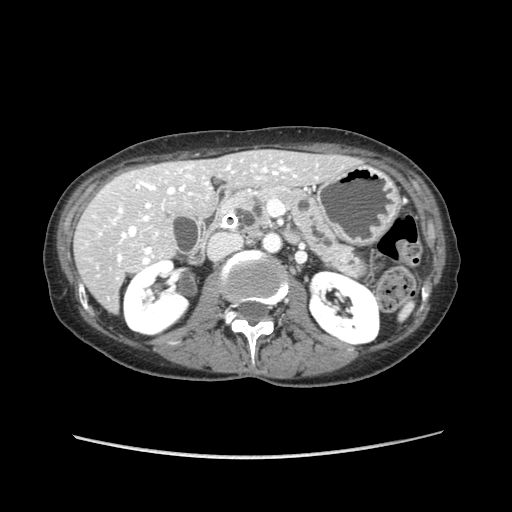

Image size 512x512, CT
The pancreas is located at <bbox>220, 189, 366, 276</bbox>.